Abdomen, CT slice

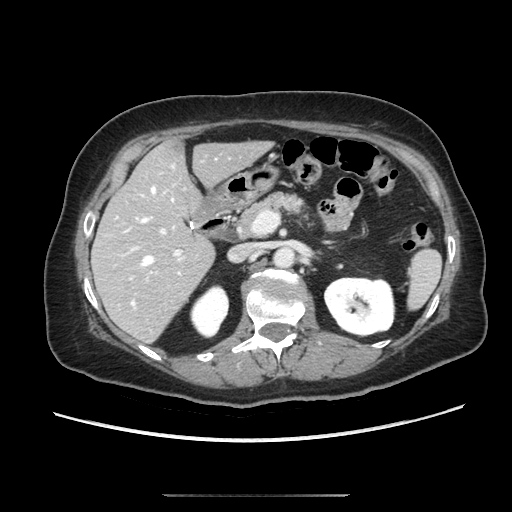
Findings:
• pancreas: l=241, t=194, r=302, b=235